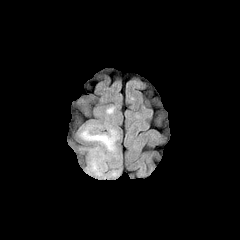
FLAIR MRI.
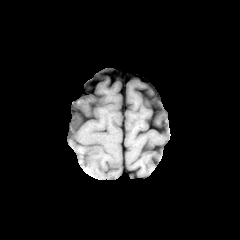
T1-weighted magnetic resonance.
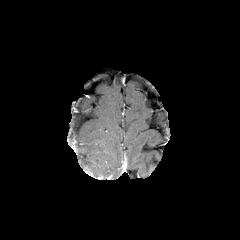
Post-contrast T1-weighted magnetic resonance of the same slice.
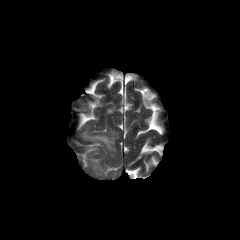
T2-weighted magnetic resonance of the same slice.
Image size 240x240, Head
<segmentation>
  <edema>[81, 130, 114, 149]</edema>
</segmentation>